CT scan slice 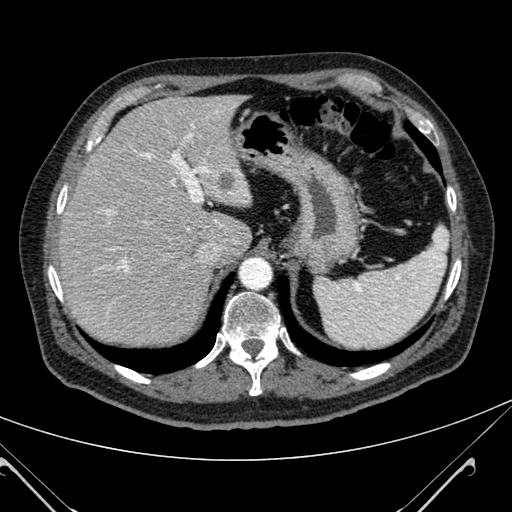

Findings:
* liver: [59, 92, 250, 346]
* focal liver lesion: [219, 172, 236, 189]